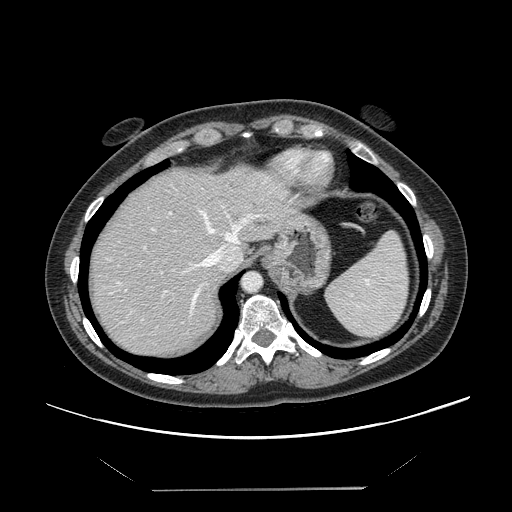 CT scan slice, 512x512 px, Abdomen

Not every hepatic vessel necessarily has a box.
hepatic_vessel:
  - bbox(204, 276, 207, 284)
  - bbox(168, 212, 170, 214)
  - bbox(181, 271, 182, 273)
  - bbox(117, 282, 120, 290)
  - bbox(188, 204, 264, 271)
  - bbox(143, 247, 145, 249)
  - bbox(152, 228, 154, 230)
  - bbox(162, 290, 168, 296)
  - bbox(192, 291, 198, 305)